240x240; Slice index 126; Brain
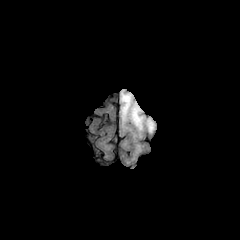
FLAIR MRI.
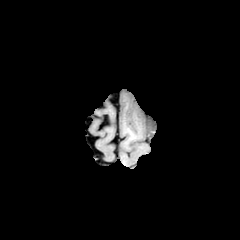
Same slice, T1-weighted MR image.
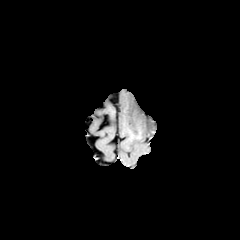
Same slice, post-contrast T1-weighted MRI.
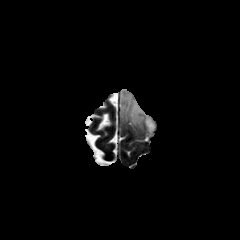
Same slice, T2-weighted magnetic resonance.
• non-enhancing tumor core: [x1=122, y1=103, x2=133, y2=115]
• edema: [x1=119, y1=89, x2=155, y2=137]